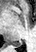 Medial temporal lobe; MRI
The posterior hippocampus is located at 13, 41, 22, 46.